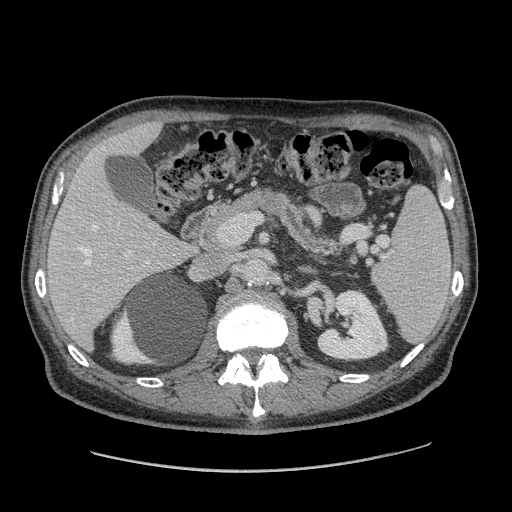 Abdomen. CT scan slice.
Pancreas: rect(200, 190, 267, 252); rect(278, 202, 346, 255).
Pancreatic tumor: rect(260, 192, 288, 217).